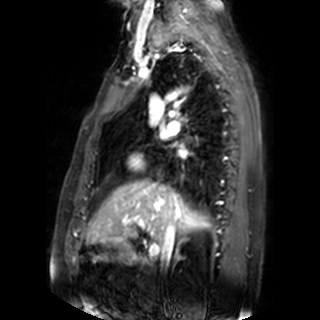

320x320 px, MRI slice, Heart
Left atrium: [159,131,167,139], [178,146,186,155].